Pelvis. Computed tomography. 512x512.

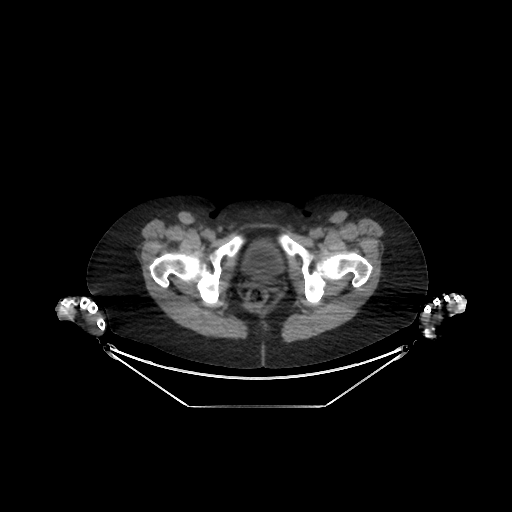
urinary_bladder:
  - [240, 238, 287, 280]